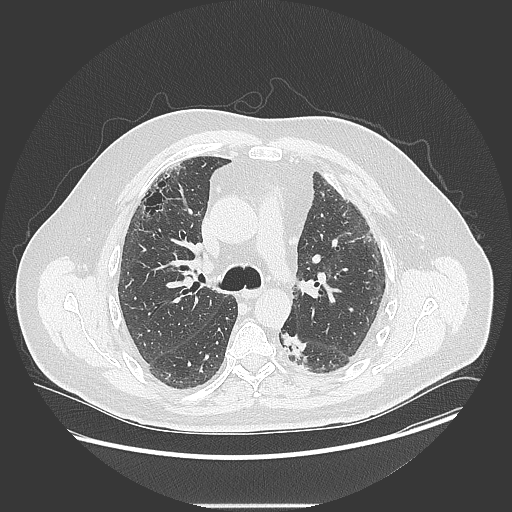 Lung. Image size 512x512. CT image. The lung tumor is located at 279,330,313,370.